Image width 338 mm. CT scan slice. Image size 512x512. 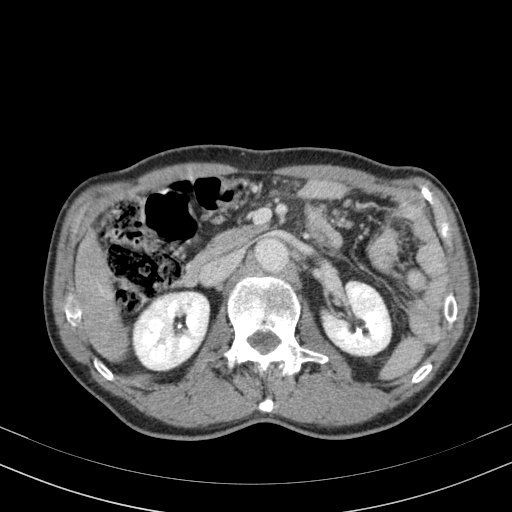 kidney: x1=324, y1=282, x2=390, y2=355; x1=134, y1=292, x2=208, y2=369 | liver: x1=75, y1=229, x2=127, y2=363